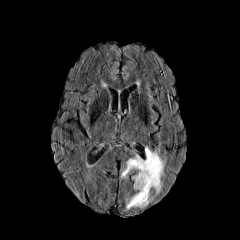
FLAIR magnetic resonance.
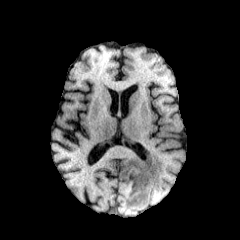
T1-weighted MRI of the same slice.
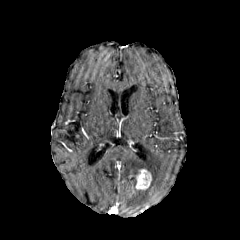
Same slice, post-contrast T1-weighted MR image.
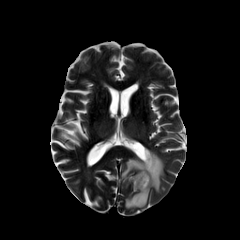
Same slice, T2-weighted MR.
Image size 240x240
Enhancing tumor = bbox=[136, 168, 152, 189].
Edema = bbox=[119, 147, 164, 209].